CT scan slice, Slice 127 of 192

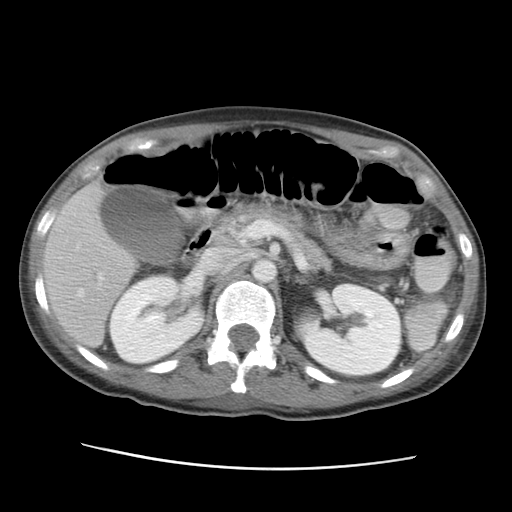

{"liver": ["box(44, 182, 134, 346)"], "kidney": ["box(298, 284, 400, 374)", "box(181, 277, 198, 293)", "box(110, 277, 203, 362)"]}